FLAIR magnetic resonance.
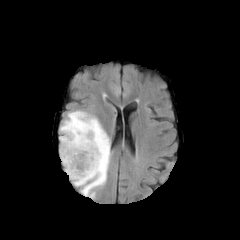
T1-weighted MRI.
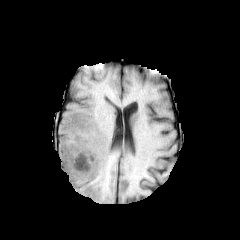
Post-contrast T1-weighted MR.
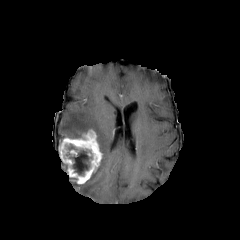
T2-weighted MRI.
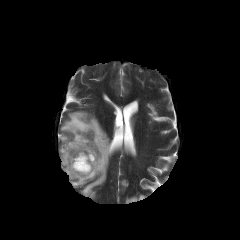
Head
{"edema": ["rect(60, 111, 110, 198)"], "non-enhancing_tumor_core": ["rect(73, 151, 88, 173)"], "enhancing_tumor": ["rect(59, 130, 103, 184)"]}